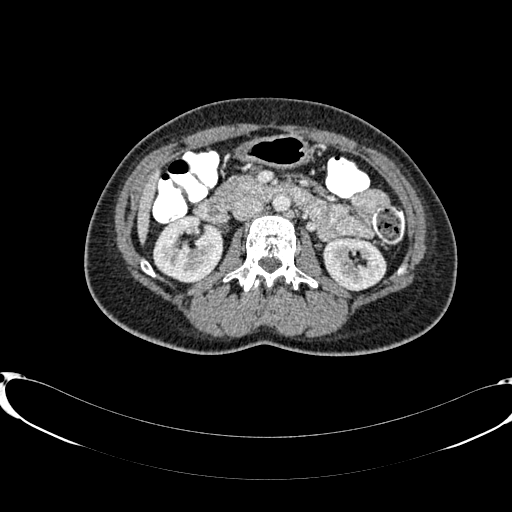
CT slice | Liver
Liver: bounding box bbox(137, 172, 158, 242).
Kidney: bounding box bbox(325, 240, 384, 289); bbox(154, 218, 221, 281).